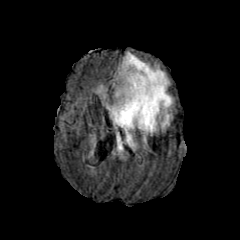
FLAIR MRI.
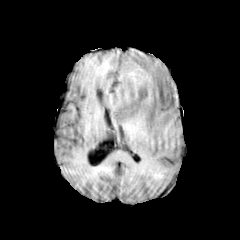
Same slice, T1-weighted MR.
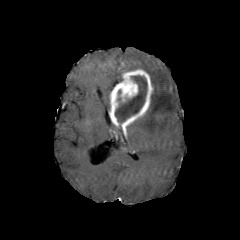
Post-contrast T1-weighted MR image.
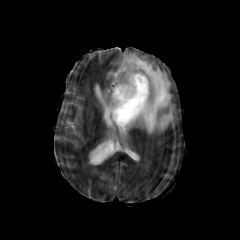
T2-weighted MR image of the same slice.
3 edema regions are located at box=[116, 134, 123, 151]; box=[113, 51, 172, 142]; box=[103, 94, 109, 109]. The enhancing tumor lies within box=[109, 69, 153, 127]. The non-enhancing tumor core appears at box=[115, 75, 147, 123].